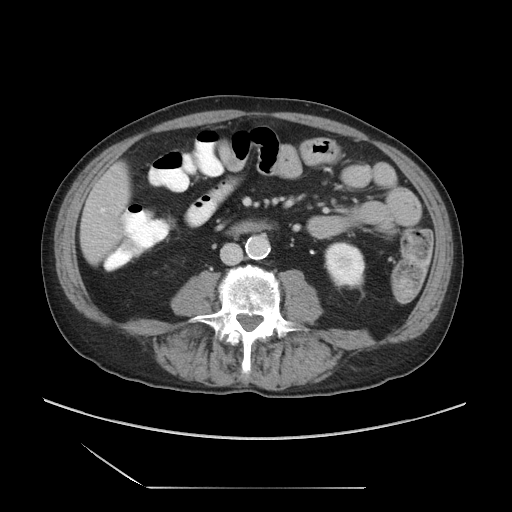
Liver; CT scan slice
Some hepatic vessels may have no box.
Hepatic vessel: {"x1": 101, "y1": 208, "x2": 104, "y2": 212}.